Brain; Field of view 240 mm wide, 1.00 mm slice spacing
FLAIR magnetic resonance.
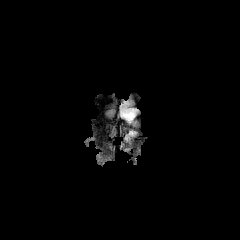
T1-weighted MRI.
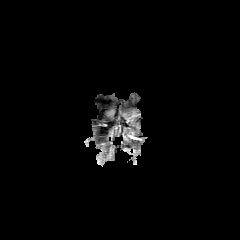
Post-contrast T1-weighted MR image.
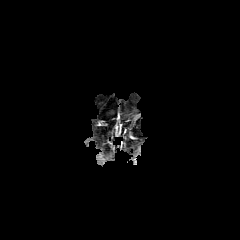
T2-weighted MRI.
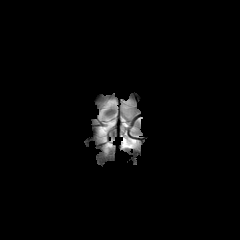
edema: bbox=[120, 100, 138, 119] | non-enhancing tumor core: bbox=[122, 110, 135, 121]